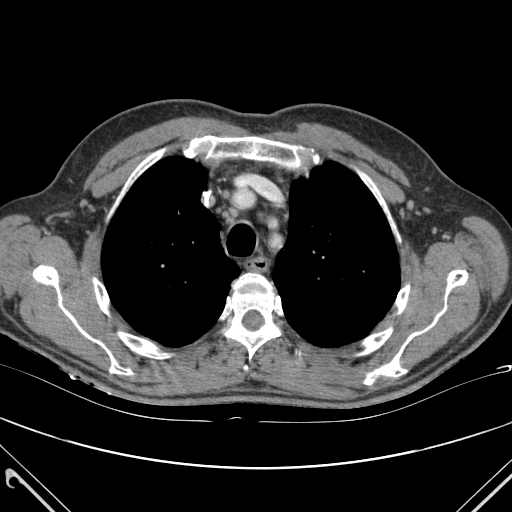

CT slice; Thorax
<segmentation>
  <lung>(272,161,399,346), (101,157,239,346)</lung>
  <bone>(364,270,467,384), (359,172,390,220), (360,328,392,354), (221,273,282,358), (93,278,108,314), (33,265,132,374), (118,332,167,358), (396,285,409,313), (117,149,164,202), (184,136,318,166)</bone>
</segmentation>